512x512 | Slice index 337 | CT scan slice 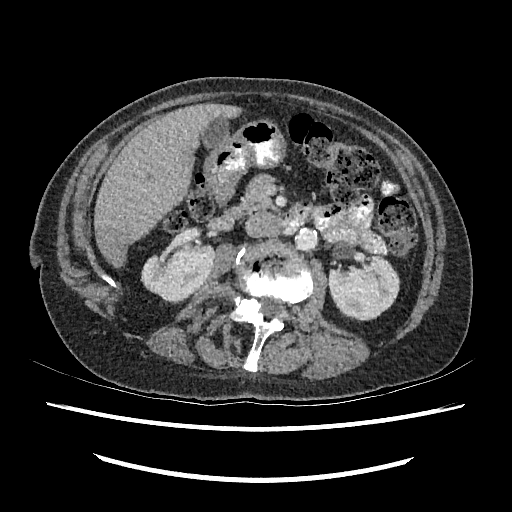 <segmentation>
  <liver>left=95, top=103, right=239, bottom=266</liver>
  <kidney>left=142, top=246, right=214, bottom=300; left=329, top=253, right=398, bottom=319</kidney>
  <liver_lesion>left=110, top=231, right=132, bottom=251</liver_lesion>
</segmentation>